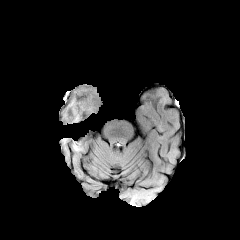
FLAIR MR image.
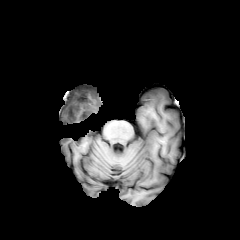
T1-weighted MRI of the same slice.
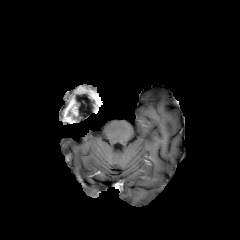
Post-contrast T1-weighted magnetic resonance.
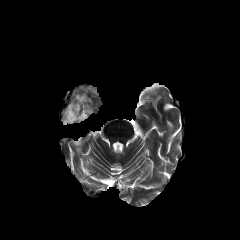
T2-weighted magnetic resonance of the same slice.
Enhancing tumor: [64, 101, 79, 121].
Edema: [73, 88, 93, 115].
Non-enhancing tumor core: [86, 90, 99, 112].